Computed tomography, Slice 496 of 630

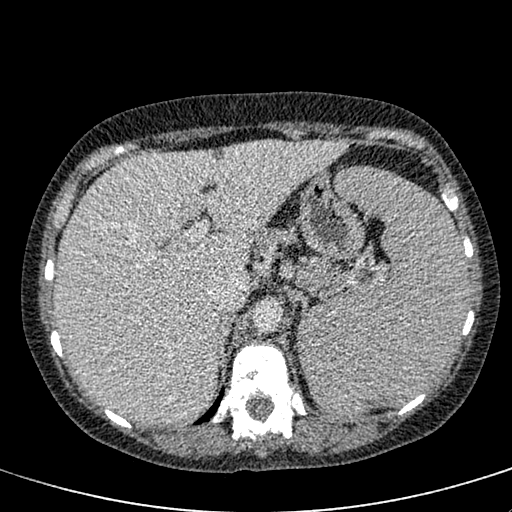
liver: x1=54, y1=140, x2=348, y2=424